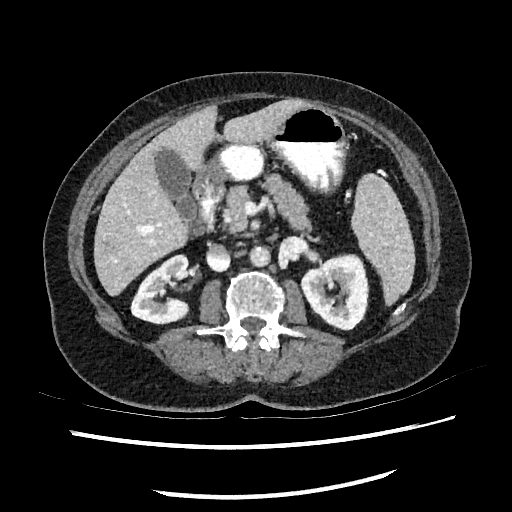 Liver; Computed tomography
{
  "kidney": [
    "x1=131 y1=255 x2=187 y2=322",
    "x1=302 y1=256 x2=367 y2=328"
  ],
  "liver": [
    "x1=94 y1=105 x2=216 y2=296",
    "x1=225 y1=98 x2=305 y2=143"
  ],
  "liver_lesion": [
    "x1=102 y1=241 x2=112 y2=253"
  ]
}